Slice 43/155
FLAIR magnetic resonance.
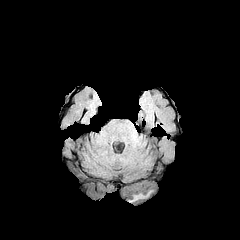
T1-weighted magnetic resonance.
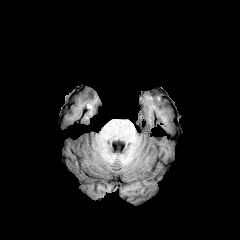
Post-contrast T1-weighted MRI.
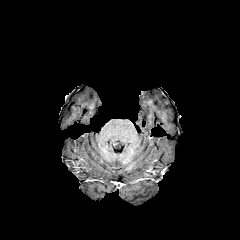
T2-weighted MRI.
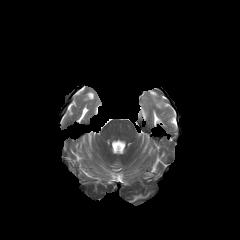
edema: (128, 190, 152, 203)